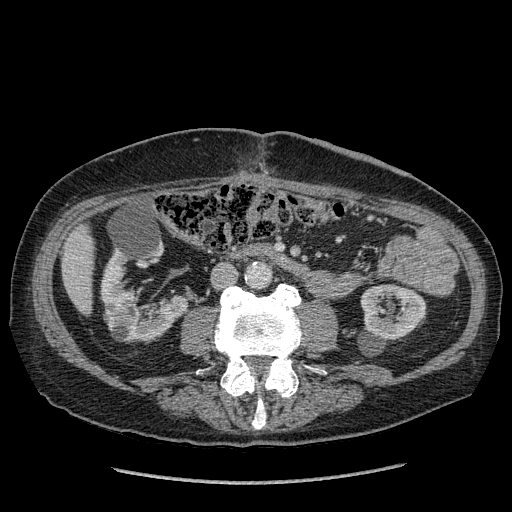
CT slice | Abdomen

The liver is bounded by <box>62,226,94,313</box>. 2 kidney regions appear at <box>101,250,186,340</box>, <box>361,285,425,340</box>.